Image width 33 mm | Magnetic resonance | Hippocampus | 33x49

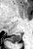

Posterior hippocampus: l=7, t=33, r=21, b=43.